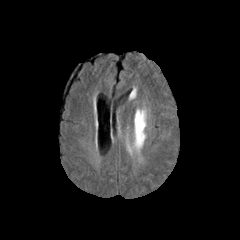
FLAIR magnetic resonance.
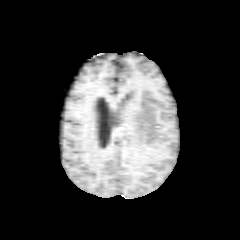
T1-weighted MRI of the same slice.
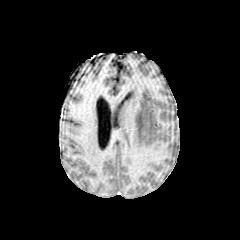
Same slice, post-contrast T1-weighted MR.
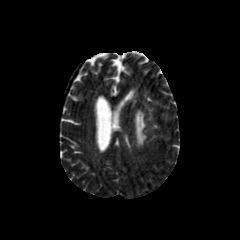
Same slice, T2-weighted MRI.
240x240; Brain
{
  "edema": [
    "[134, 109, 146, 148]"
  ]
}